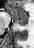
MRI slice
The posterior hippocampus is located at rect(15, 21, 27, 25). The anterior hippocampus is located at rect(7, 8, 27, 20).